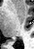
Magnetic resonance; Medial temporal lobe
posterior hippocampus: l=8, t=39, r=14, b=40